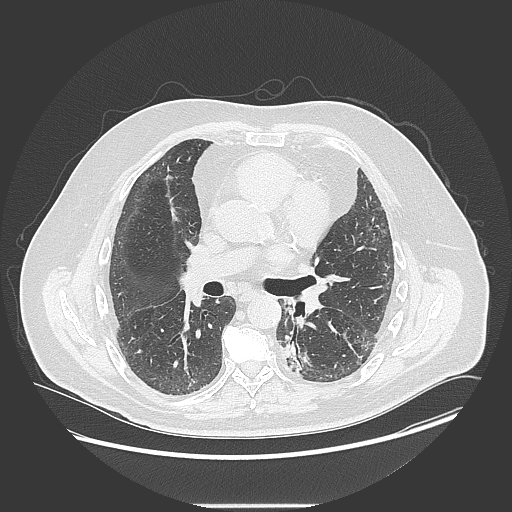 CT image. Chest.
lung_tumor:
  - bbox=[277, 299, 311, 378]